Field of view 240x240 mm. Brain.
FLAIR magnetic resonance.
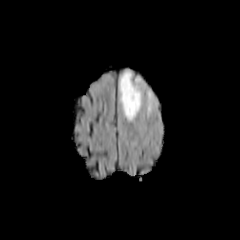
T1-weighted MRI.
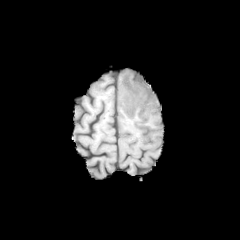
Post-contrast T1-weighted MR.
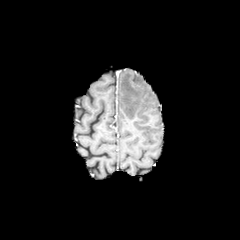
T2-weighted MR.
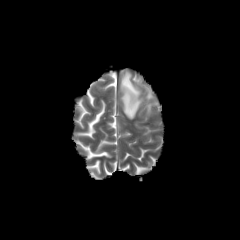
<segmentation>
  <edema>[120, 69, 142, 120]</edema>
</segmentation>